FLAIR MR.
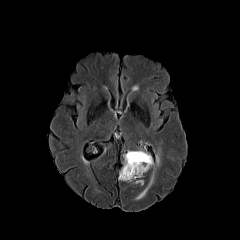
T1-weighted MR image.
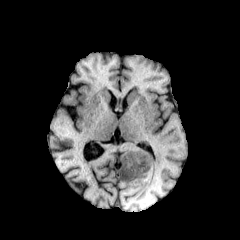
Post-contrast T1-weighted MRI.
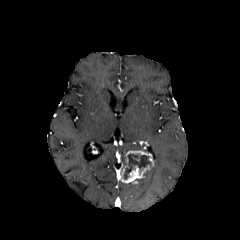
T2-weighted MRI.
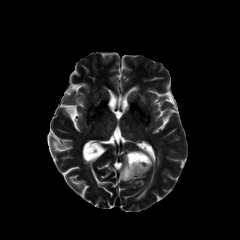
Image size 240x240; Head
The enhancing tumor is located at [119,149,154,184]. The non-enhancing tumor core lies within [124,153,151,179]. 2 edema regions are located at [136,172,153,199], [155,153,159,166].